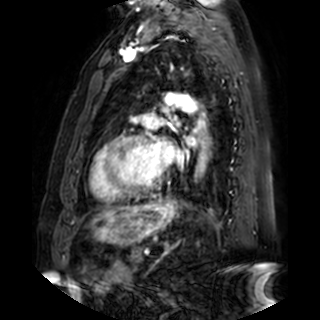
Cardiac, Magnetic resonance

2 left atrium regions appear at <bbox>148, 141, 174, 166</bbox>, <bbox>186, 134, 196, 145</bbox>.